MRI; Slice index 51; Image size 320x320 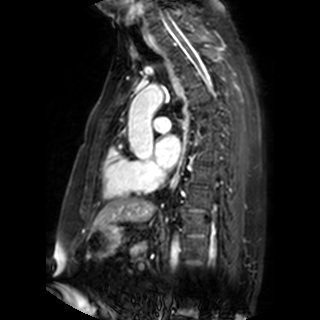
Annotated regions:
• left atrium: (155, 135, 180, 167)